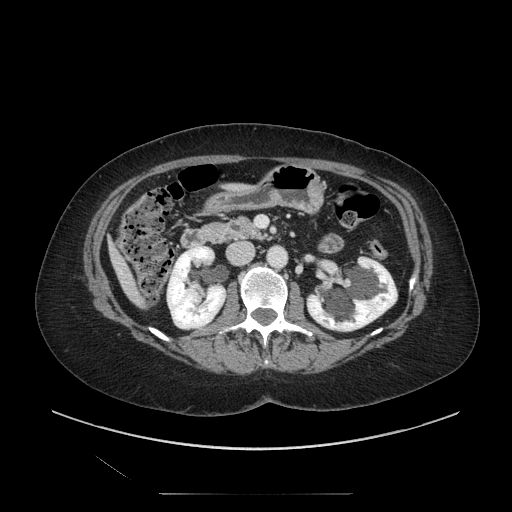
Computed tomography

{
  "pancreas": [
    "203:217:263:243"
  ]
}